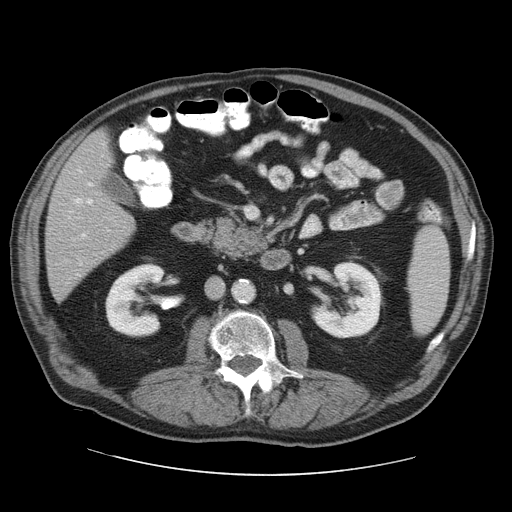

CT scan slice; Abdomen

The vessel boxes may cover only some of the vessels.
* hepatic vessel: region(87, 199, 91, 203); region(88, 183, 91, 185); region(75, 198, 81, 202); region(79, 263, 81, 264)